Slice index 344 | Abdomen | 512x512 px | CT | Image width 400 mm 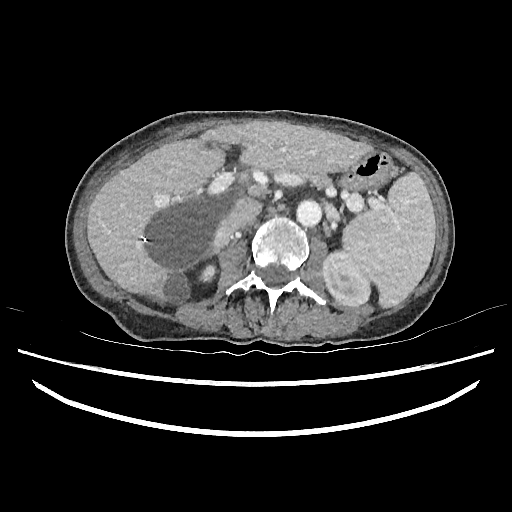 Hepatic lesion: bounding box [145, 193, 230, 303].
Kidney: bounding box [322, 253, 370, 306], [204, 266, 213, 280].
Liver: bounding box [87, 122, 371, 301].